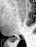

Hippocampus; 36x47; MR image

The posterior hippocampus is located at (12,37,14,41).